Computed tomography. 512x512. Slice 264/432.
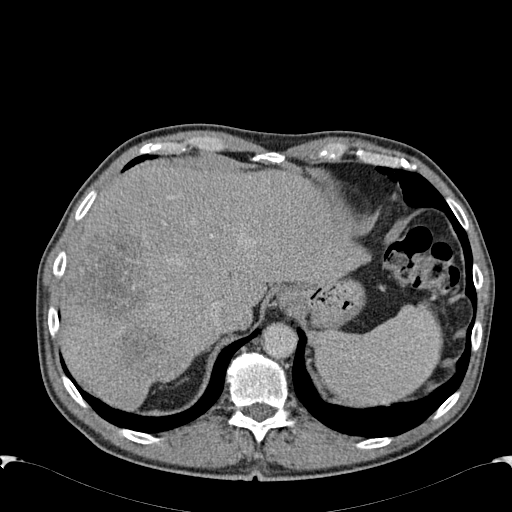
Hepatic lesion — [x1=63, y1=230, x2=144, y2=320], [x1=119, y1=329, x2=162, y2=373].
Liver — [x1=58, y1=162, x2=369, y2=406].